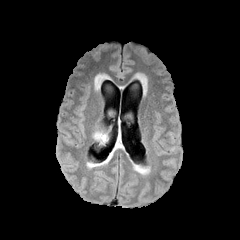
FLAIR magnetic resonance.
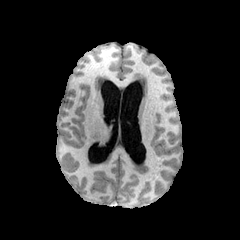
T1-weighted MR of the same slice.
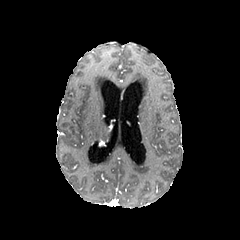
Post-contrast T1-weighted MR image.
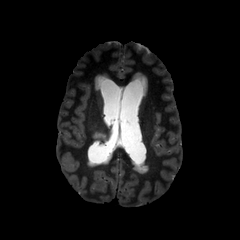
T2-weighted MRI.
240x240
Segmented structures:
- edema: [93, 131, 108, 142]